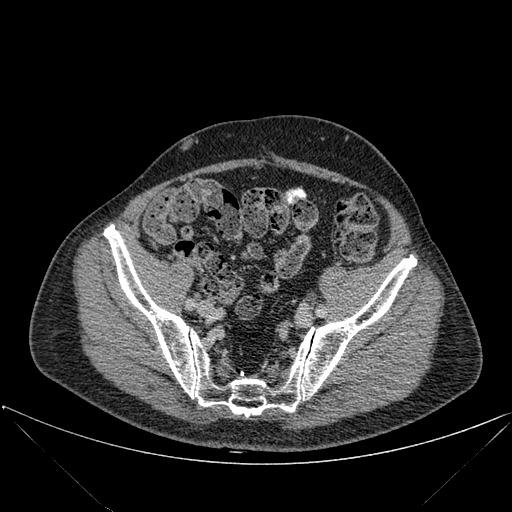
Computed tomography
The bone lies within x1=104, y1=224, x2=416, y2=416.